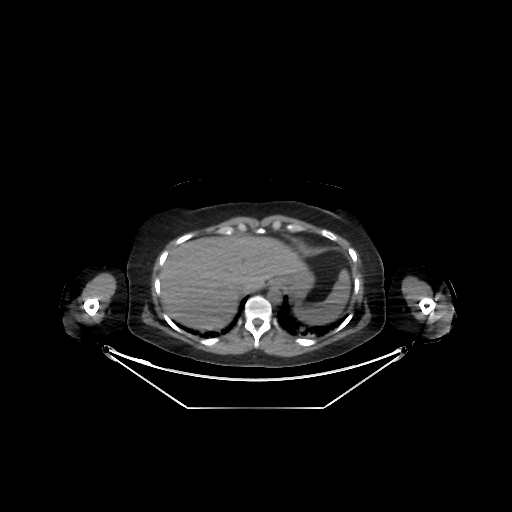
CT. Image size 512x512.
liver: l=159, t=232, r=303, b=330